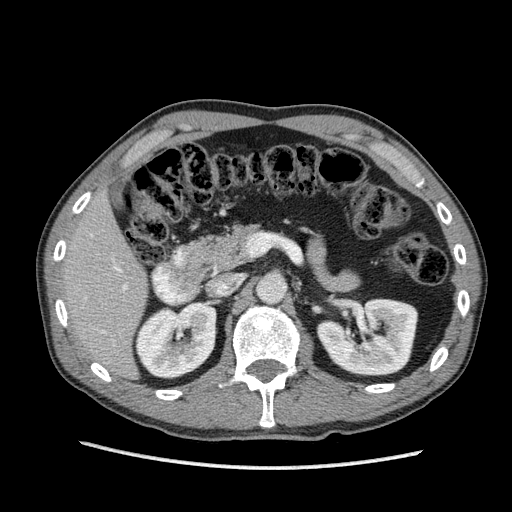 CT slice
Annotated regions:
* kidney: rect(137, 303, 215, 376); rect(318, 300, 416, 374)
* liver: rect(60, 190, 148, 379)